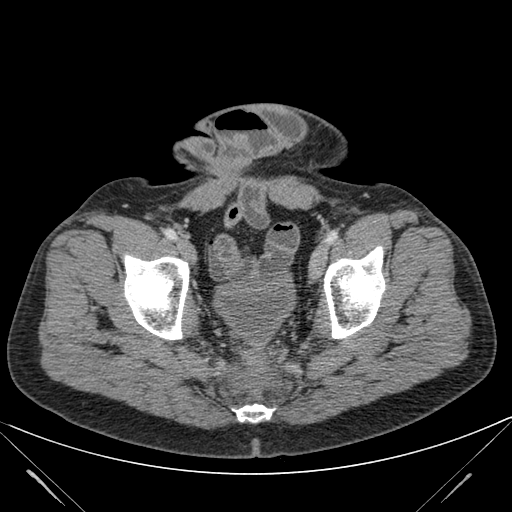 CT scan slice
urinary_bladder:
  - 213,277,296,339